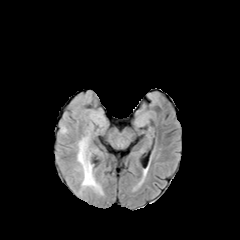
FLAIR MR.
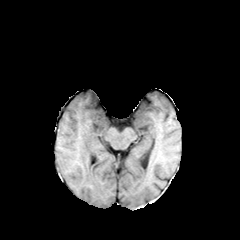
T1-weighted magnetic resonance.
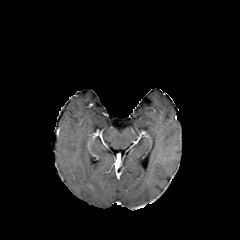
Post-contrast T1-weighted MRI.
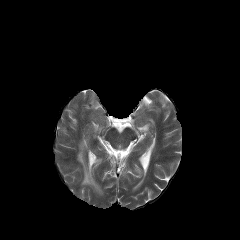
T2-weighted MR.
Edema at (x1=76, y1=138, x2=102, y2=193).